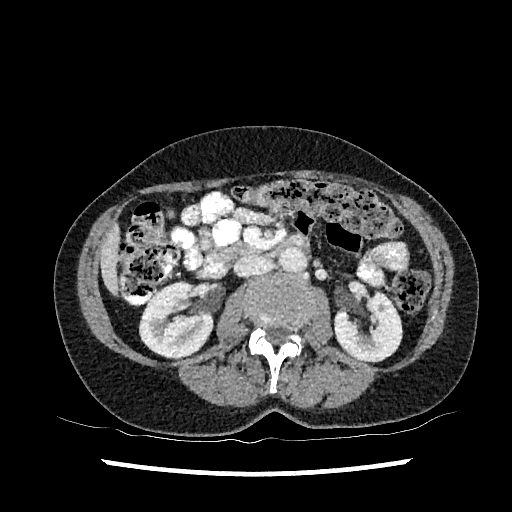 Image size 512x512. CT slice.
2 kidney regions are bounded by region(335, 293, 401, 361); region(140, 282, 212, 357). The liver lies within region(100, 226, 118, 293).